CT slice
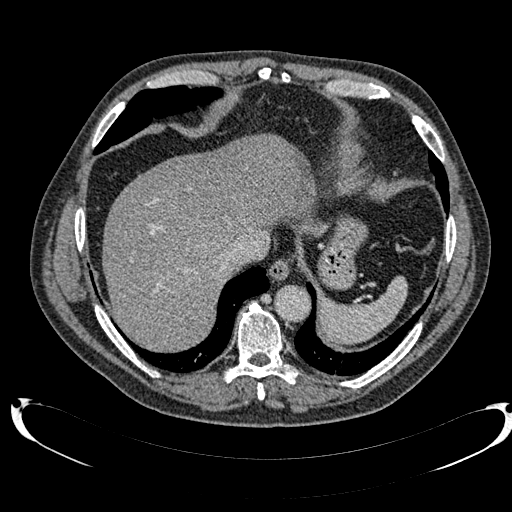

Liver: bounding box rect(103, 135, 312, 350).
Hepatic lesion: bounding box rect(158, 148, 239, 216).